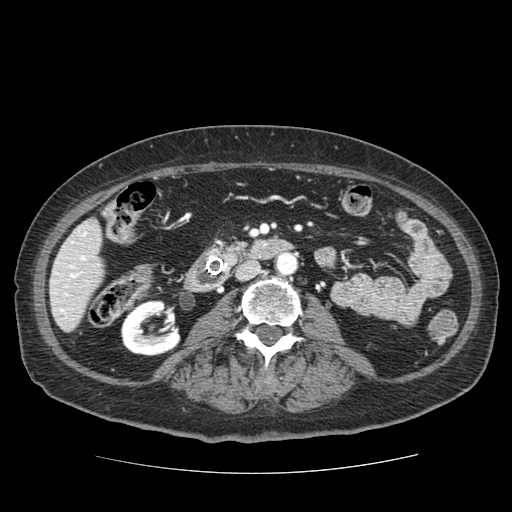
CT
The pancreas is located at rect(220, 242, 247, 263).